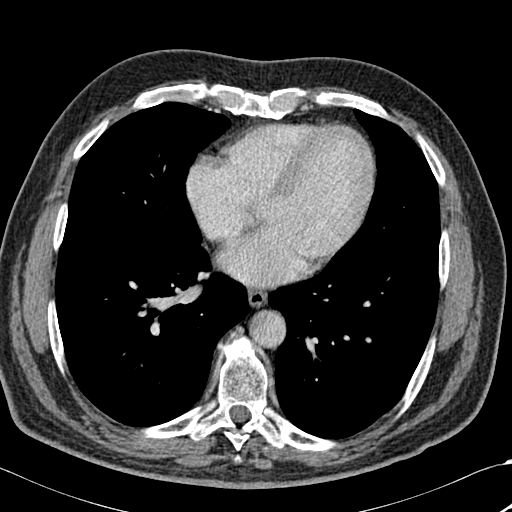
Chest, CT slice
lung:
  - bbox=[55, 102, 249, 426]
  - bbox=[268, 109, 440, 439]
bone:
  - bbox=[53, 204, 67, 248]
  - bbox=[402, 340, 434, 410]
  - bbox=[47, 303, 62, 367]
  - bbox=[143, 337, 334, 450]
  - bbox=[74, 120, 108, 158]
  - bbox=[439, 231, 450, 284]
  - bbox=[134, 83, 386, 118]
  - bbox=[417, 135, 444, 184]